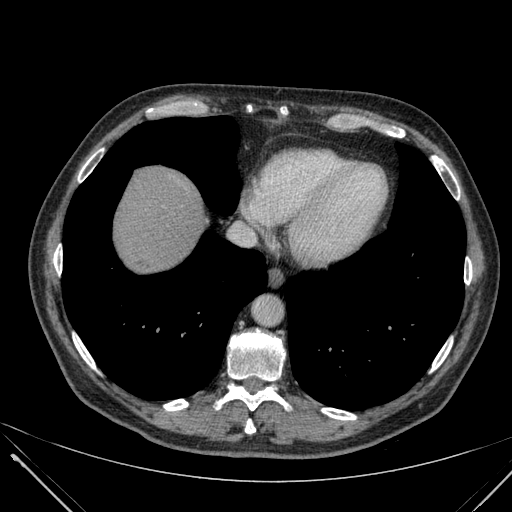
CT

{
  "liver": [
    "[115, 167, 207, 271]"
  ]
}